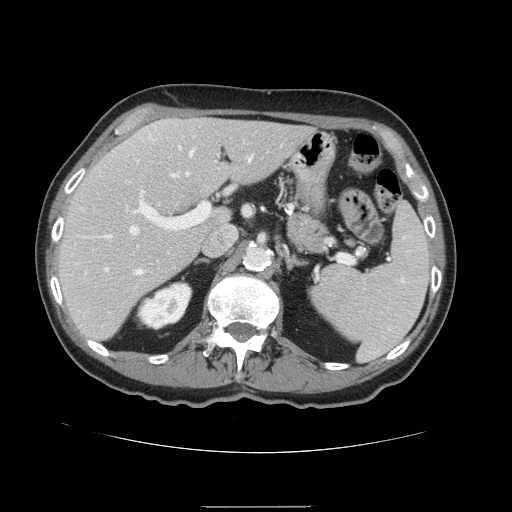

512x512. CT scan slice.
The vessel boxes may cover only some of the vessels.
Hepatic vessel at rect(134, 200, 210, 229); rect(135, 269, 142, 274); rect(130, 226, 138, 234); rect(187, 173, 188, 174); rect(106, 235, 110, 236); rect(106, 267, 108, 269); rect(248, 155, 253, 160); rect(211, 232, 217, 245); rect(190, 150, 193, 154); rect(142, 191, 143, 193); rect(207, 252, 210, 254); rect(171, 173, 177, 176); rect(214, 211, 237, 246).